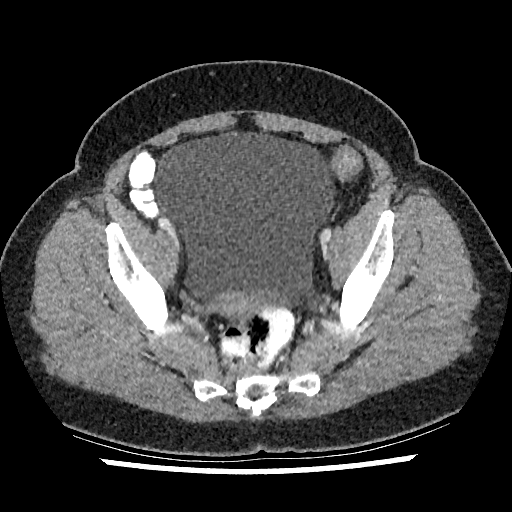 CT scan slice, 512x512
urinary_bladder:
  - x1=154, y1=131, x2=334, y2=314